FLAIR MR image.
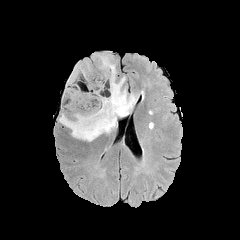
T1-weighted MRI.
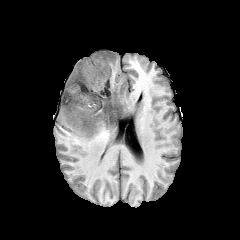
Post-contrast T1-weighted magnetic resonance.
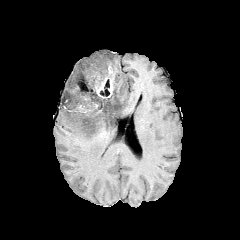
T2-weighted MRI.
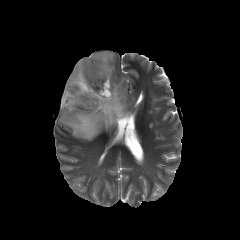
Head
Segmented structures:
• edema: bbox=[59, 52, 138, 141]
• enhancing tumor: bbox=[96, 82, 105, 97]
• non-enhancing tumor core: bbox=[103, 70, 114, 88]; bbox=[97, 79, 119, 120]